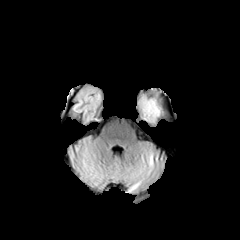
FLAIR MR.
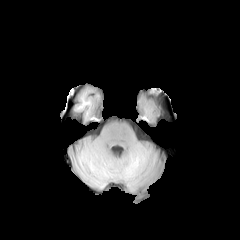
T1-weighted MRI.
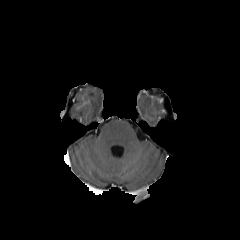
Same slice, post-contrast T1-weighted MR image.
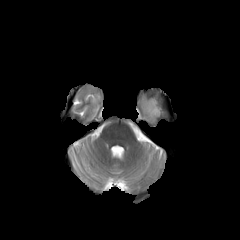
Same slice, T2-weighted MR.
Brain.
Annotated regions:
* non-enhancing tumor core: (151,97,164,115)
* edema: (138,95,160,122)